FLAIR MR.
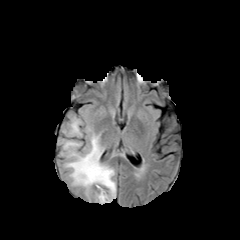
T1-weighted magnetic resonance.
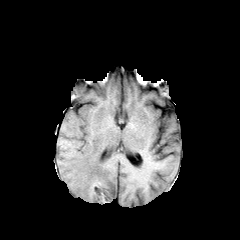
Post-contrast T1-weighted MR image.
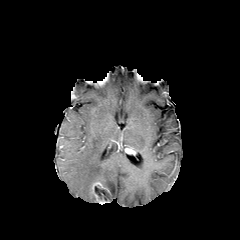
T2-weighted MR image.
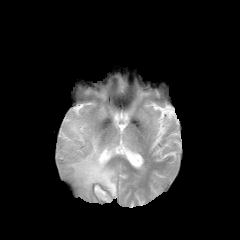
Segmented structures:
- edema: bbox(62, 117, 116, 201)